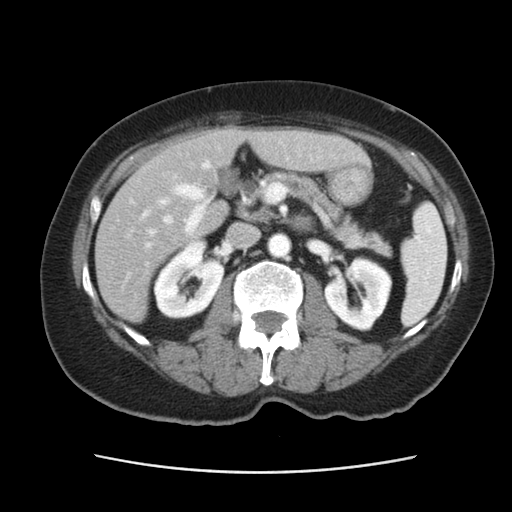

512x512 px; CT slice
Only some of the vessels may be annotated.
<segmentation>
  <hepatic_vessel>rect(226, 241, 231, 254); rect(146, 263, 148, 264); rect(149, 230, 154, 234); rect(160, 199, 167, 204); rect(164, 216, 171, 223); rect(146, 244, 150, 247); rect(175, 185, 208, 232); rect(268, 185, 284, 199); rect(249, 229, 252, 231); rect(174, 175, 176, 177); rect(142, 212, 147, 218); rect(203, 162, 209, 168)</hepatic_vessel>
</segmentation>